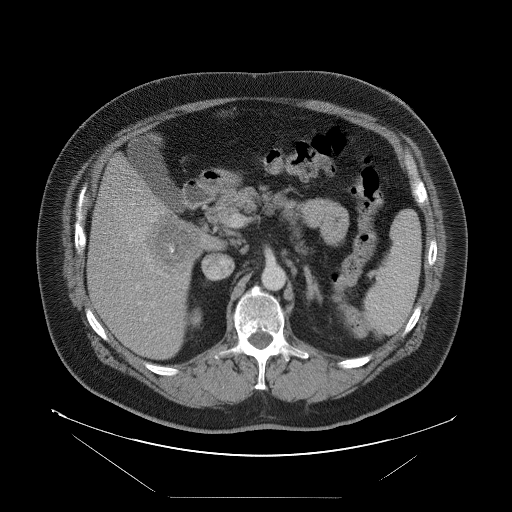

Computed tomography
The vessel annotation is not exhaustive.
9 hepatic vessel regions are located at 146, 257, 150, 261; 129, 233, 133, 241; 139, 226, 147, 232; 150, 218, 156, 222; 138, 301, 140, 304; 150, 268, 153, 271; 127, 231, 129, 232; 136, 285, 138, 288; 158, 270, 161, 274. The liver tumor appears at 149, 215, 201, 265.